Slice 392/781 | Computed tomography

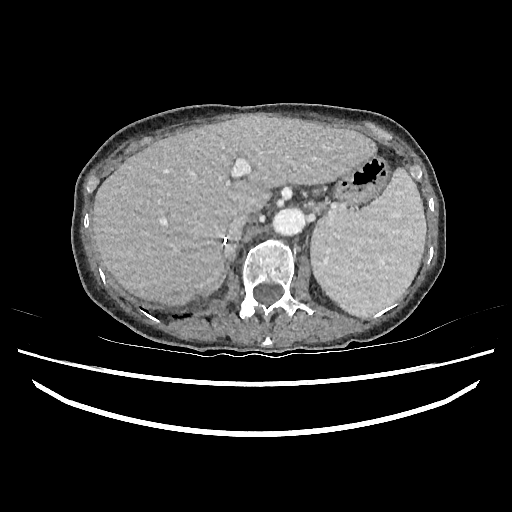 The liver is located at left=94, top=114, right=374, bottom=304.